FLAIR MR image.
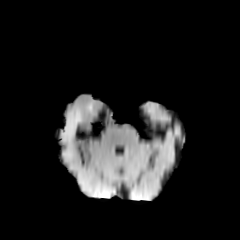
T1-weighted MRI.
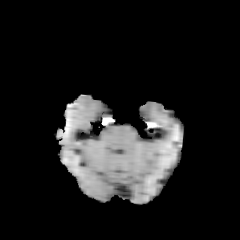
Post-contrast T1-weighted MRI.
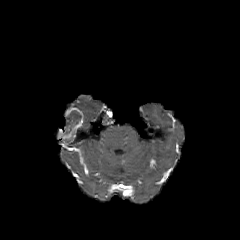
T2-weighted magnetic resonance.
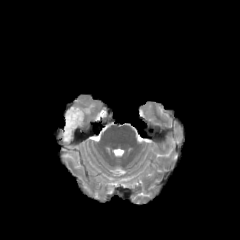
The non-enhancing tumor core lies within (x1=65, y1=110, x2=81, y2=126). The enhancing tumor is bounded by (x1=57, y1=107, x2=83, y2=142).